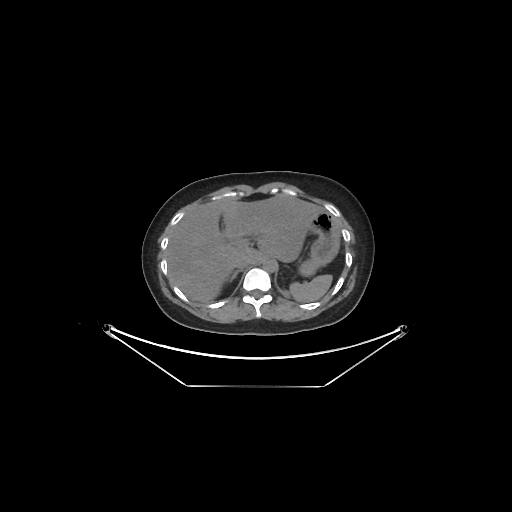

CT image. Annotated regions:
• liver: 163,193,345,301